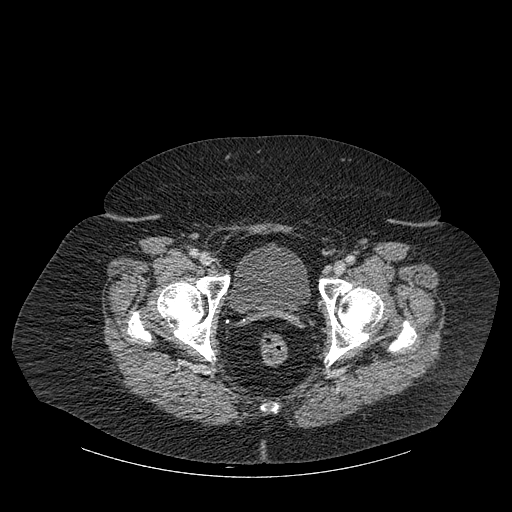
CT scan slice; Lower abdomen; 512x512 px
Segmented structures:
- bone: left=128, top=312, right=150, bottom=341; left=261, top=404, right=278, bottom=412; left=319, top=278, right=383, bottom=366; left=389, top=321, right=416, bottom=351; left=157, top=275, right=229, bottom=361
- urinary bladder: left=231, top=242, right=311, bottom=322